Lower abdomen. Slice index 73. Field of view 360x360 mm. CT slice.

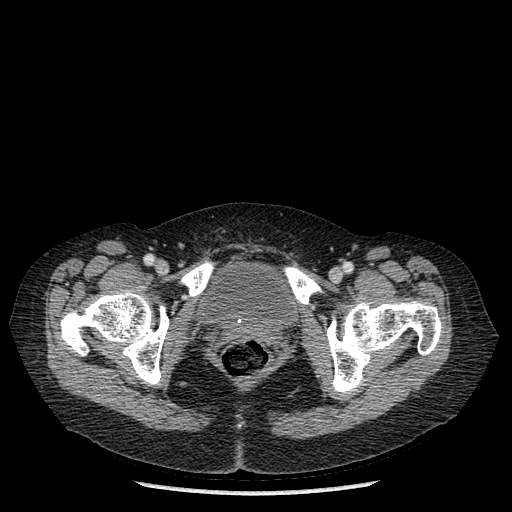

bone: {"x1": 327, "y1": 301, "x2": 442, "y2": 395}, {"x1": 60, "y1": 289, "x2": 169, "y2": 386}, {"x1": 284, "y1": 266, "x2": 322, "y2": 304}, {"x1": 180, "y1": 261, "x2": 213, "y2": 297} | urinary bladder: {"x1": 195, "y1": 261, "x2": 301, "y2": 340}